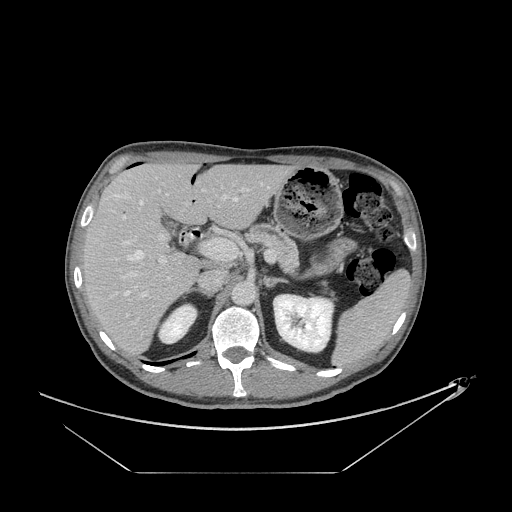
CT image.

- pancreas: bbox(247, 224, 299, 275)